CT image. Slice 69/537. 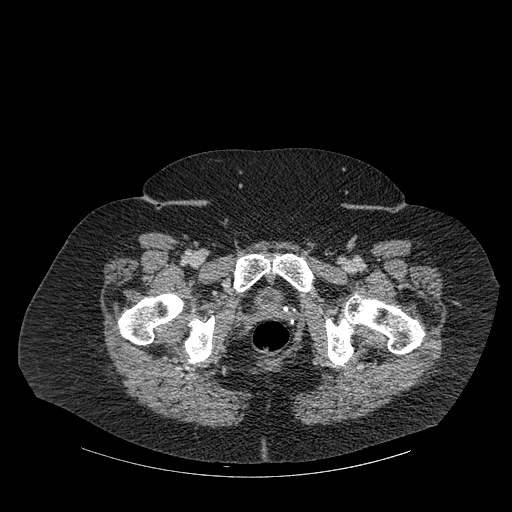
Segmented structures:
* bone: bbox=[118, 293, 183, 344]; bbox=[185, 316, 214, 363]; bbox=[325, 294, 424, 365]; bbox=[234, 254, 313, 291]